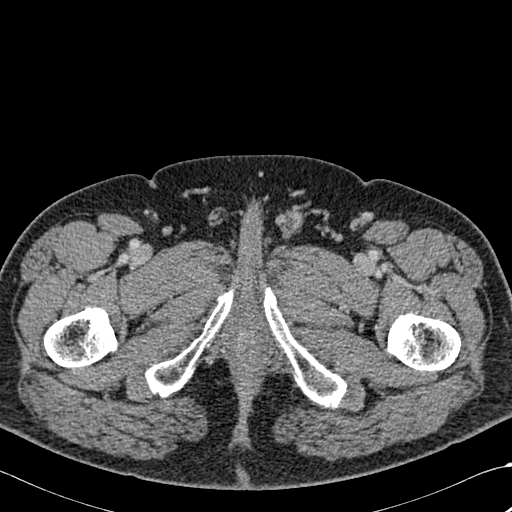

CT slice. 512x512.
4 bone regions appear at bbox=[264, 288, 346, 407]; bbox=[387, 313, 460, 371]; bbox=[44, 307, 117, 368]; bbox=[145, 290, 233, 396].